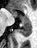 MRI; Medial temporal lobe; 37x48 px
{"posterior_hippocampus": ["l=16, t=22, r=30, b=37"], "anterior_hippocampus": ["l=20, t=16, r=27, b=21", "l=9, t=9, r=15, b=17"]}